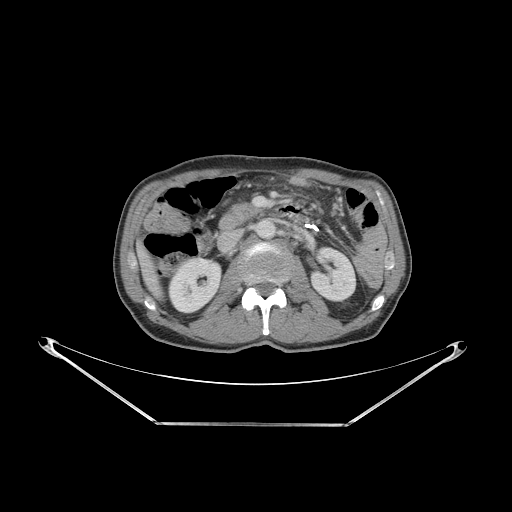 Image size 512x512. Computed tomography.

liver:
  - left=137, top=240, right=163, bottom=300
kidney:
  - left=311, top=248, right=355, bottom=300
  - left=169, top=258, right=220, bottom=312
bone:
  - left=240, top=243, right=289, bottom=334
  - left=372, top=296, right=383, bottom=309